CT image; Liver; 512x512; Slice index 30

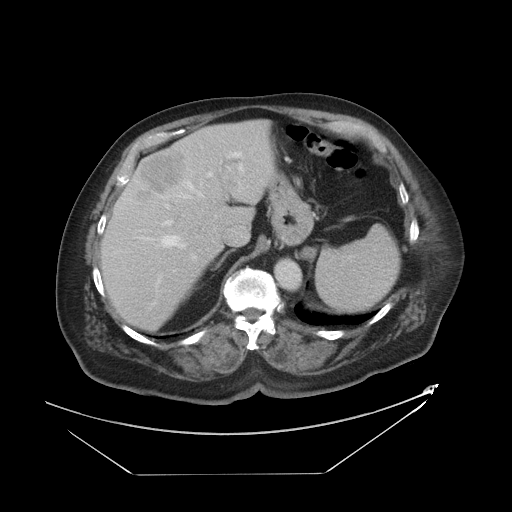

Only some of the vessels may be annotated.
Hepatic vessel = 194,190,201,195; 229,151,235,156; 203,169,212,177.
Liver tumor = 133,149,187,207.